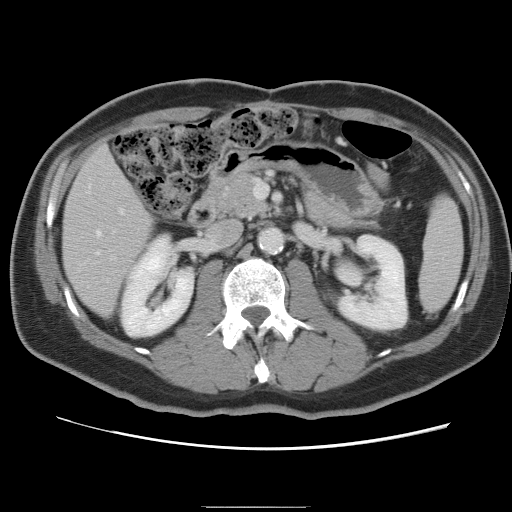 CT scan slice | Abdomen
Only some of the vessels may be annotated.
hepatic_vessel:
  - 96,230,100,235
  - 96,250,100,254
  - 110,256,114,258
  - 119,208,123,212